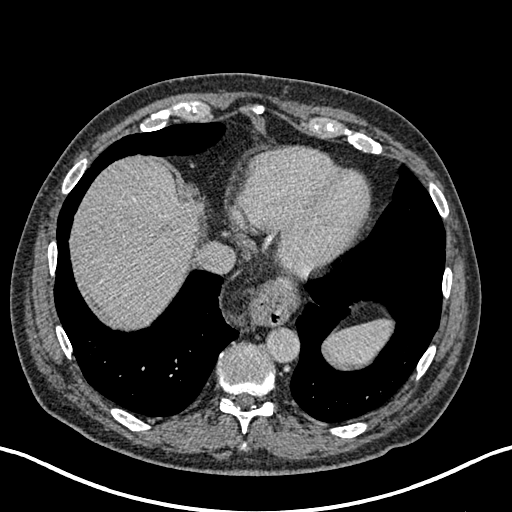
Abdomen; Computed tomography
Liver: 71, 155, 204, 326.